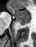

MR image; Medial temporal lobe; Image size 36x47

Anterior hippocampus — [7, 6, 29, 20].
Posterior hippocampus — [17, 21, 28, 25].